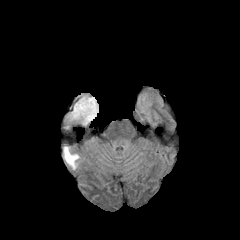
FLAIR magnetic resonance.
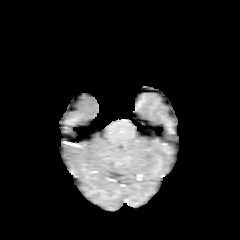
T1-weighted MRI of the same slice.
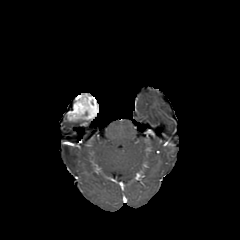
Post-contrast T1-weighted MRI of the same slice.
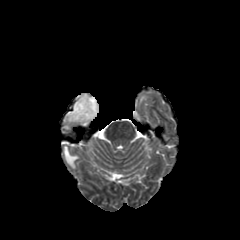
T2-weighted MR image of the same slice.
Brain
The enhancing tumor appears at (left=67, top=94, right=98, bottom=124). The edema is bounded by (left=64, top=147, right=79, bottom=169).